FLAIR magnetic resonance.
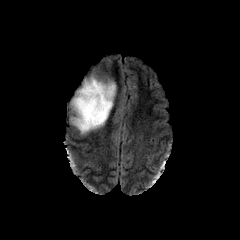
T1-weighted MR.
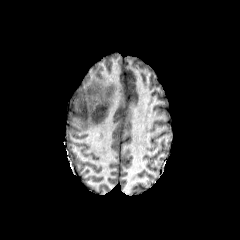
Post-contrast T1-weighted MR.
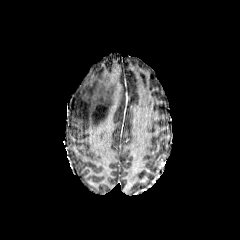
T2-weighted MR.
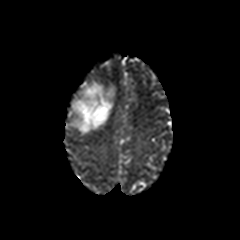
Image size 240x240. Brain.
<segmentation>
  <edema>71 77 115 133</edema>
</segmentation>